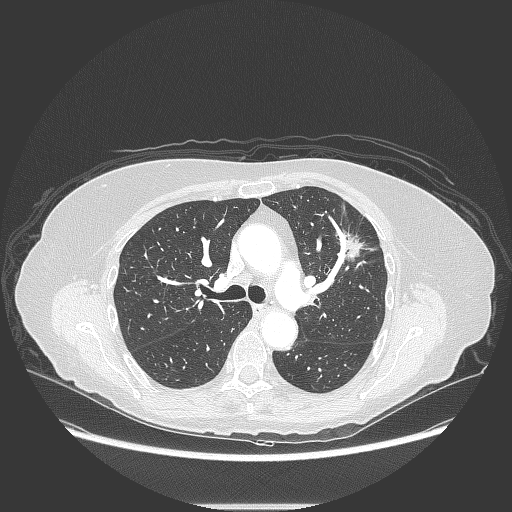

CT image; Chest
Lung tumor at (left=334, top=228, right=369, bottom=262).